Slice index 141, CT image
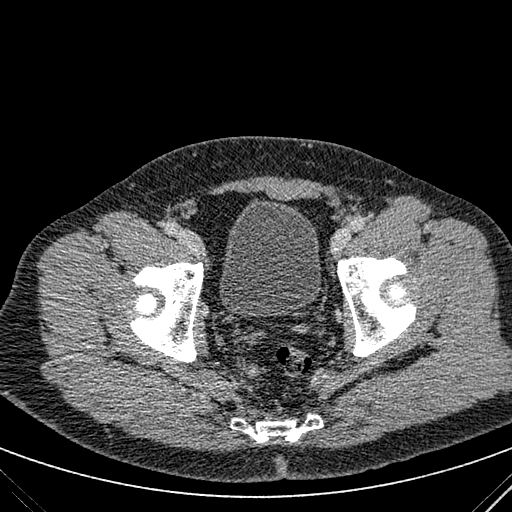 Urinary bladder: bounding box <bbox>219, 198, 321, 316</bbox>.